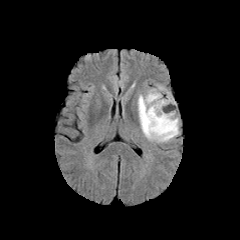
FLAIR MRI.
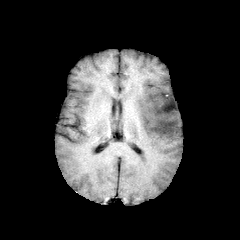
T1-weighted MR image.
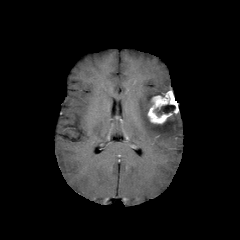
Post-contrast T1-weighted magnetic resonance.
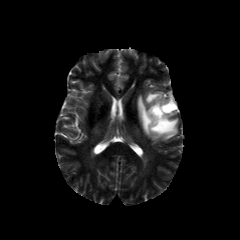
T2-weighted magnetic resonance.
Head
edema: (x1=137, y1=84, x2=179, y2=142) | non-enhancing tumor core: (x1=155, y1=104, x2=175, y2=115) | enhancing tumor: (x1=147, y1=90, x2=178, y2=124)